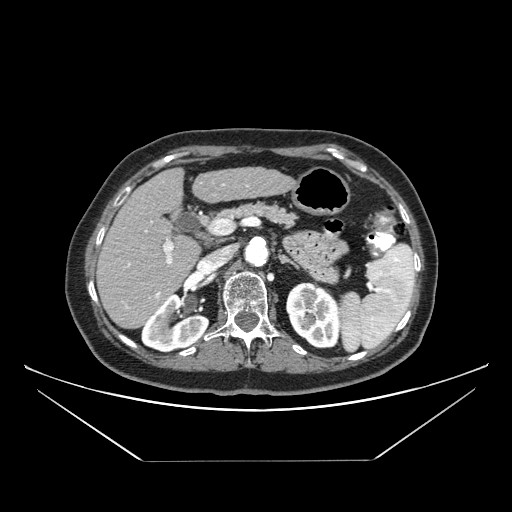

CT scan slice | Image size 512x512
pancreas:
  - {"x1": 171, "y1": 201, "x2": 298, "y2": 244}